CT image; 512x512; Slice 118/896; Lower abdomen
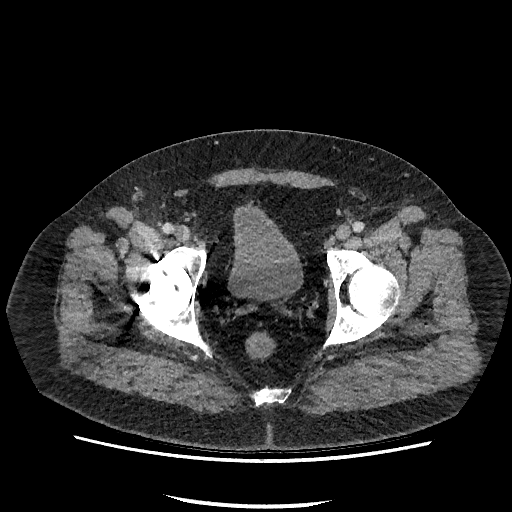 urinary bladder: bbox(228, 202, 303, 301)